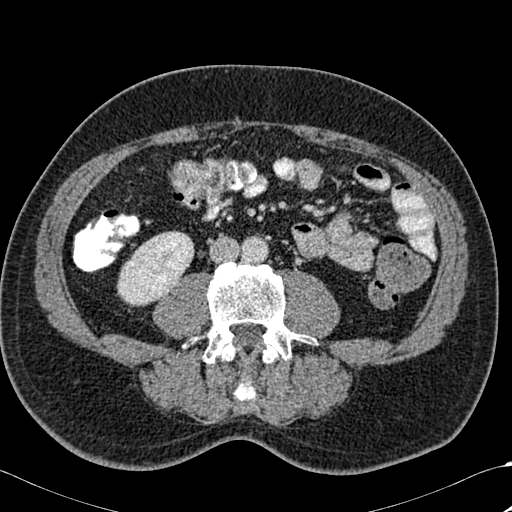
Abdomen; CT scan slice

2 bone regions are located at 235:374:255:400, 203:261:314:363. The kidney lies within 118:232:193:304.